Slice 41/155 | Image width 240 mm
FLAIR MRI.
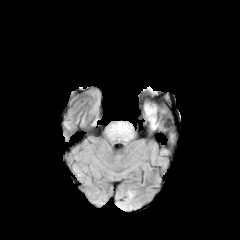
T1-weighted MRI.
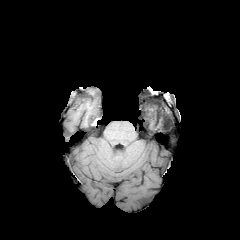
Post-contrast T1-weighted MR.
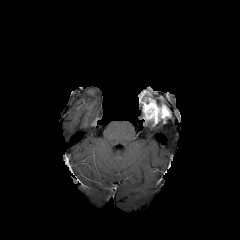
T2-weighted MR image.
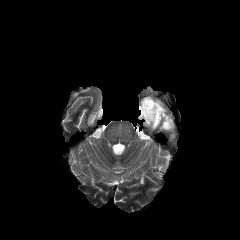
The edema is located at region(151, 116, 170, 129). The enhancing tumor is bounded by region(142, 99, 169, 125).